34x51. MRI slice. Field of view 34x51 mm.
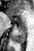
{"posterior_hippocampus": ["12,26,27,43"], "anterior_hippocampus": ["20,19,26,25", "9,15,15,21"]}